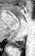
MRI slice
<segmentation>
  <posterior_hippocampus>rect(11, 38, 24, 48)</posterior_hippocampus>
</segmentation>